Abdomen | CT image | 512x512

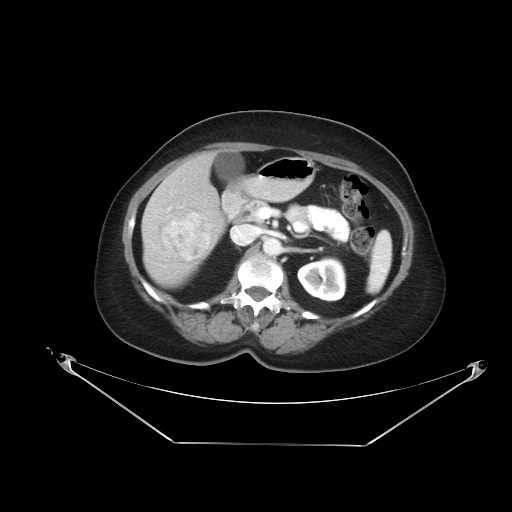
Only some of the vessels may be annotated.
liver tumor: (162,212,210,261) | hepatic vessel: (236,228,256,244), (144,220,145,221), (179,206,182,208), (209,224,215,226), (154,227,156,229)